FLAIR MR image.
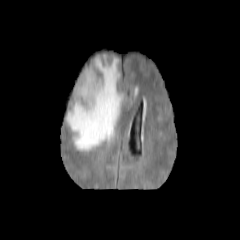
T1-weighted magnetic resonance.
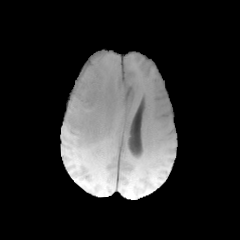
Post-contrast T1-weighted magnetic resonance.
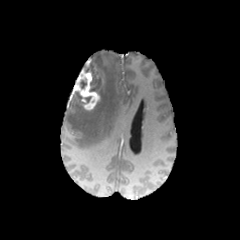
T2-weighted magnetic resonance.
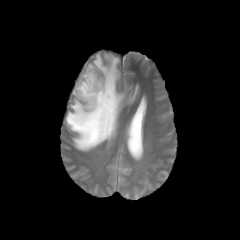
{
  "non-enhancing_tumor_core": [
    "[x1=75, y1=93, x2=84, y2=108]",
    "[x1=85, y1=56, x2=105, y2=98]"
  ],
  "enhancing_tumor": [
    "[x1=73, y1=58, x2=100, y2=109]"
  ],
  "edema": [
    "[x1=65, y1=53, x2=126, y2=152]"
  ]
}